Computed tomography; Field of view 404 mm wide, 1.50 mm slice spacing; Slice index 121; Image size 512x512 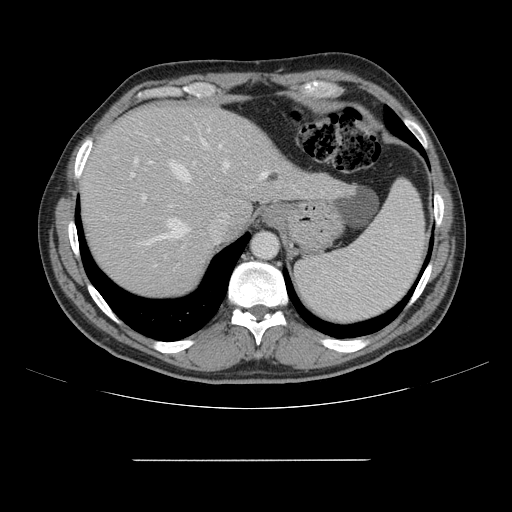
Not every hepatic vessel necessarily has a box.
Principal 15 of 16 hepatic vessel regions — (left=134, top=156, right=138, bottom=161), (left=157, top=219, right=188, bottom=238), (left=219, top=144, right=221, bottom=147), (left=260, top=172, right=267, bottom=178), (left=207, top=128, right=210, bottom=131), (left=184, top=136, right=187, bottom=138), (left=193, top=162, right=194, bottom=164), (left=148, top=161, right=152, bottom=163), (left=143, top=238, right=156, bottom=243), (left=156, top=138, right=158, bottom=141), (left=200, top=138, right=207, bottom=148), (left=142, top=195, right=145, bottom=200), (left=222, top=162, right=228, bottom=171), (left=171, top=161, right=190, bottom=181), (left=131, top=173, right=134, bottom=176).
Liver tumor — (left=269, top=174, right=278, bottom=183).